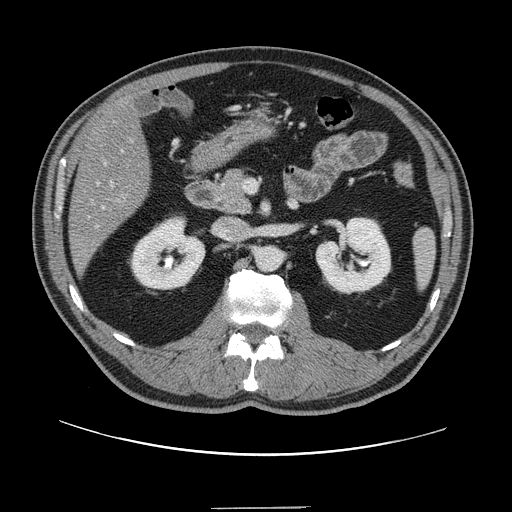
Computed tomography. Liver.

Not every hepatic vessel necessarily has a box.
<segmentation>
  <hepatic_vessel>bbox(102, 207, 104, 208); bbox(110, 182, 112, 186); bbox(117, 200, 118, 201); bbox(130, 140, 132, 141); bbox(104, 162, 106, 165); bbox(97, 182, 99, 185)</hepatic_vessel>
  <liver_tumor>bbox(68, 202, 98, 235)</liver_tumor>
</segmentation>